CT slice. Slice index 608. Field of view 700 mm wide, 2.50 mm slice spacing. Head.
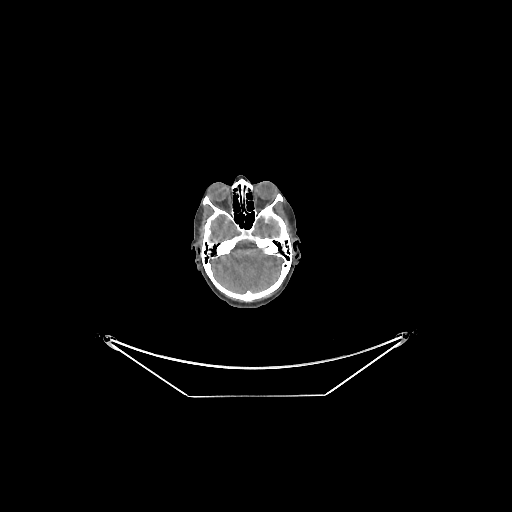
brain:
  - <box>210,214,241,242</box>
  - <box>251,216,279,238</box>
  - <box>210,239,283,293</box>